Image size 512x512 | CT | Liver 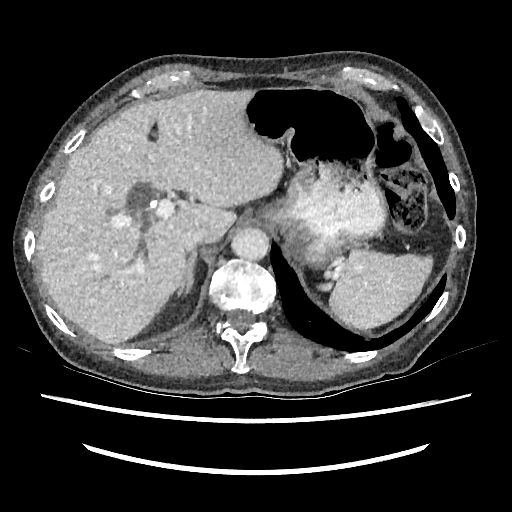 Liver at 36,91,281,342.